CT image | 512x512 px 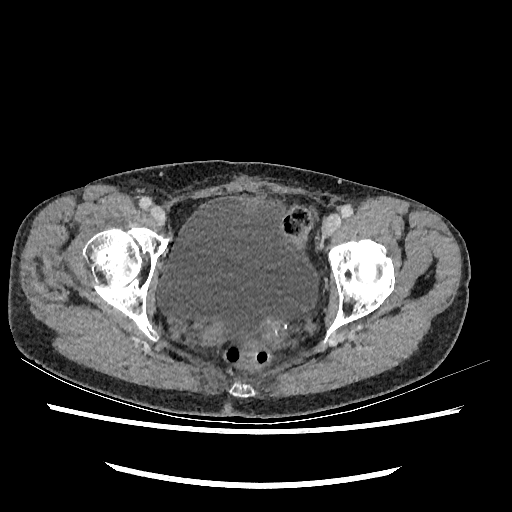 urinary bladder: box(156, 196, 317, 343)